Liver. Field of view 350 mm wide, 0.70 mm slice spacing. CT scan slice. 512x512. 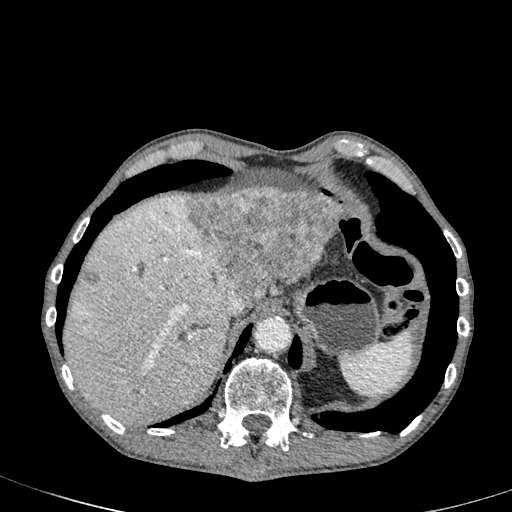

Findings:
* focal liver lesion: region(186, 188, 343, 307); region(82, 269, 97, 283)
* liver: region(274, 277, 300, 281); region(333, 200, 347, 217); region(63, 196, 238, 424)